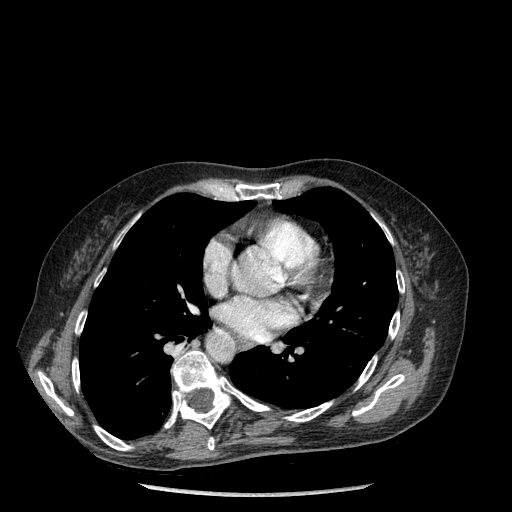
Chest, CT image

Bone: bounding box box=[284, 401, 332, 421]; box=[389, 311, 399, 339]; box=[396, 270, 404, 292]; box=[225, 183, 283, 200]; box=[164, 349, 269, 428]; box=[94, 425, 132, 450]; box=[75, 311, 86, 334]; box=[113, 213, 140, 248]; box=[38, 371, 73, 415]; box=[72, 358, 79, 391]; box=[207, 437, 214, 449]; box=[355, 355, 377, 390]; box=[374, 216, 393, 243]; box=[352, 374, 404, 416].
Lung: bounding box box=[230, 187, 398, 408]; box=[79, 193, 254, 439].